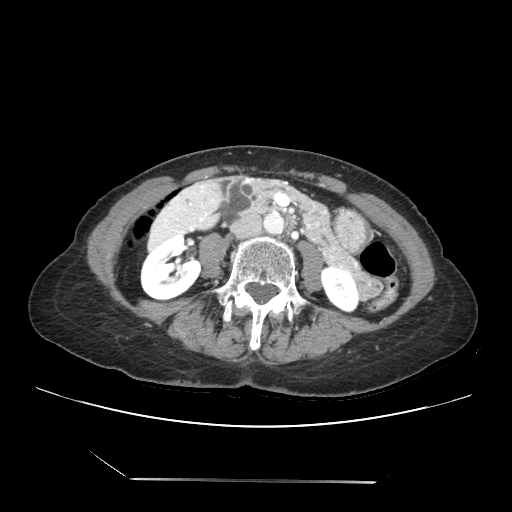 CT scan slice
<segmentation>
  <pancreas>box(219, 176, 384, 301)</pancreas>
</segmentation>